Brain; Slice 54 of 155
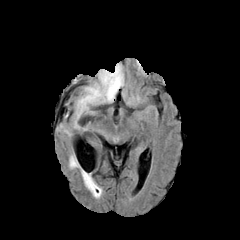
FLAIR MR.
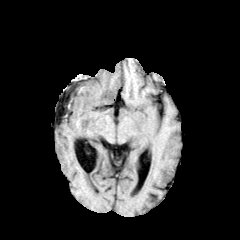
T1-weighted MRI.
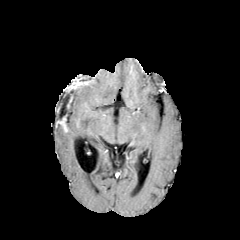
Post-contrast T1-weighted magnetic resonance.
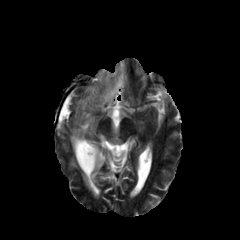
Same slice, T2-weighted MR image.
Edema at (left=69, top=154, right=103, bottom=198), (left=73, top=66, right=125, bottom=129).